Liver. 512x512 px. Slice 65/124. CT. 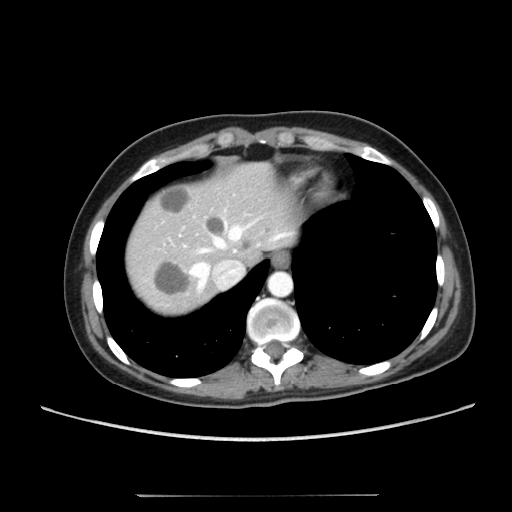
Focal liver lesion: 153:261:190:294, 158:185:189:214, 240:240:250:251, 205:215:223:234.
Liver: 123:162:306:318.